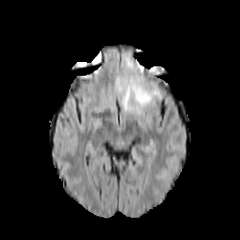
FLAIR magnetic resonance.
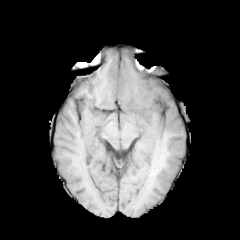
Same slice, T1-weighted MRI.
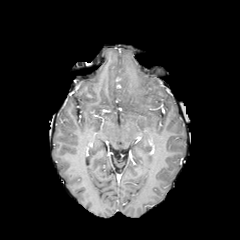
Post-contrast T1-weighted MR.
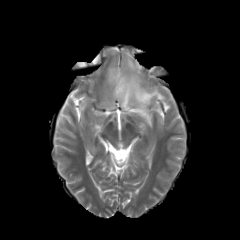
T2-weighted magnetic resonance.
Brain
The edema is located at bbox=[114, 55, 161, 121].